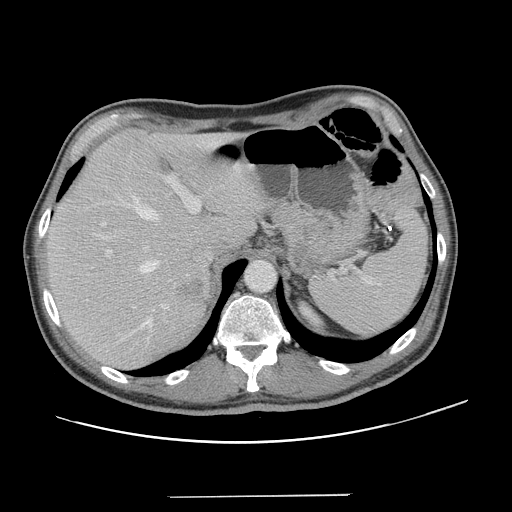
CT scan slice, Liver
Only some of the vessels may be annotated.
hepatic_vessel:
  - (121,338,123,339)
  - (164,175,200,212)
  - (133,330,136,332)
  - (161,305,167,308)
  - (106,250,111,256)
  - (147,337,148,341)
  - (133,306,135,308)
  - (101,222,105,225)
  - (143,246,147,250)
  - (152,309,153,310)
  - (133,196,155,219)
  - (139,318,152,330)
  - (94,234,105,238)
  - (140,261,157,272)
liver_tumor:
  - (174,278,206,301)